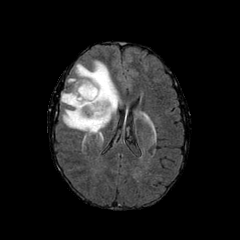
FLAIR MR.
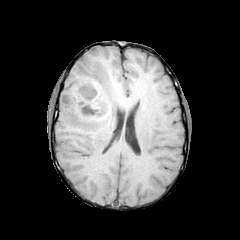
T1-weighted magnetic resonance of the same slice.
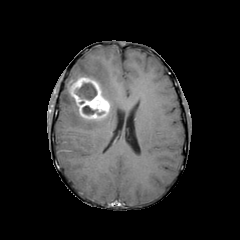
Post-contrast T1-weighted magnetic resonance of the same slice.
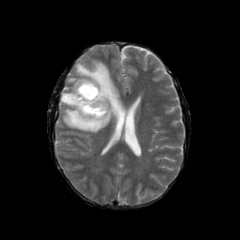
Same slice, T2-weighted MR image.
240x240
Segmented structures:
• enhancing tumor: box=[67, 77, 109, 119]
• edema: box=[61, 61, 119, 133]
• non-enhancing tumor core: box=[75, 82, 97, 100]; box=[82, 105, 104, 120]